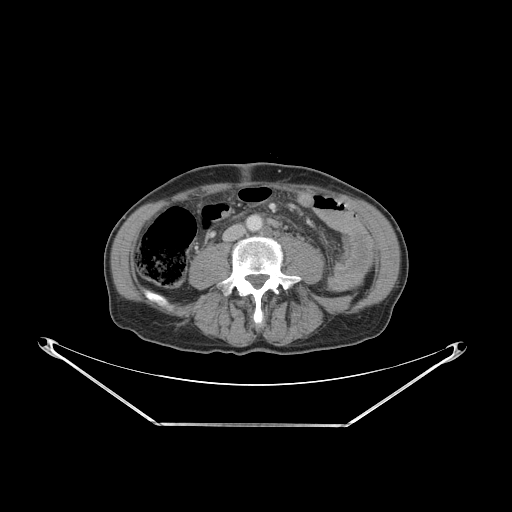 CT slice, Image size 512x512
bone: left=146, top=292, right=165, bottom=303; left=226, top=238, right=290, bottom=326